Image width 328 mm. 512x512 px. Slice index 327. Computed tomography.
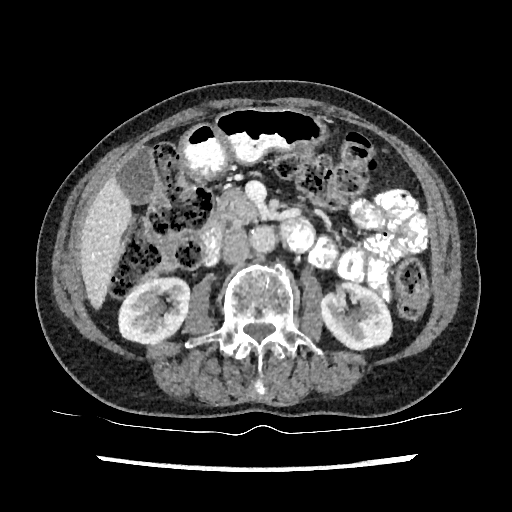
kidney:
  - 321, 284, 391, 348
  - 119, 279, 189, 344
liver:
  - 80, 180, 131, 307